CT image
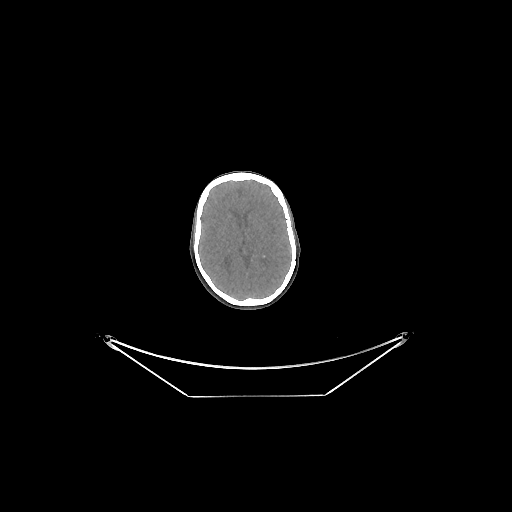

Annotated regions:
- brain: (198, 180, 291, 300)